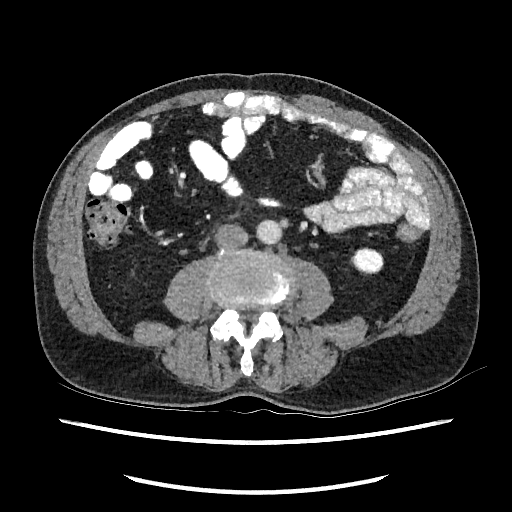
Image size 512x512. Abdomen. CT.
Annotated regions:
- kidney: rect(351, 248, 382, 273)